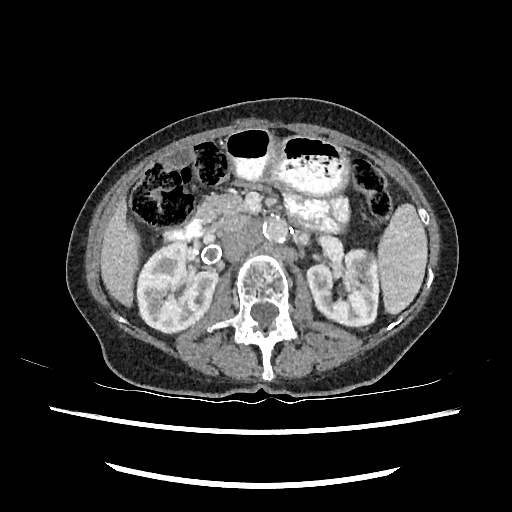
CT image

Annotated regions:
- kidney: x1=307 y1=251 x2=378 y2=325, x1=137 y1=245 x2=217 y2=332
- liver: x1=100 y1=200 x2=138 y2=305